Liver, CT slice

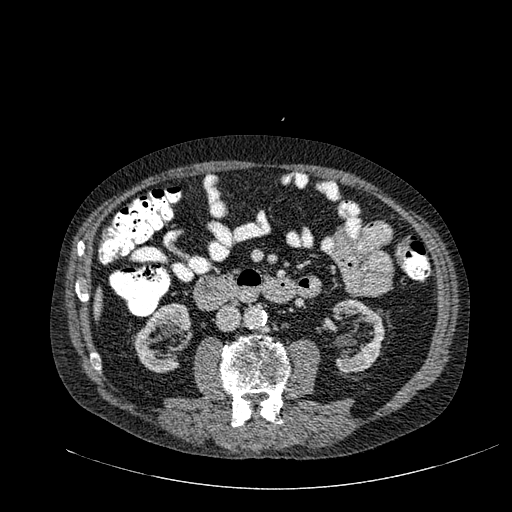
kidney: 134:303:191:372, 322:301:384:373 | liver: 94:287:101:318